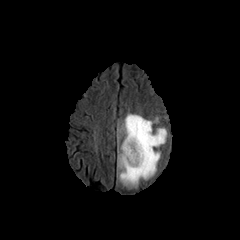
FLAIR MRI.
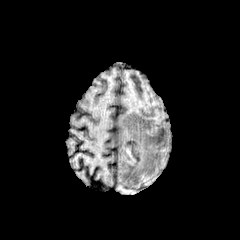
Same slice, T1-weighted magnetic resonance.
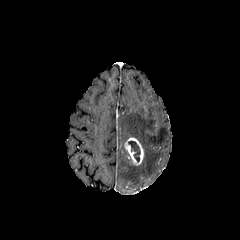
Post-contrast T1-weighted MR of the same slice.
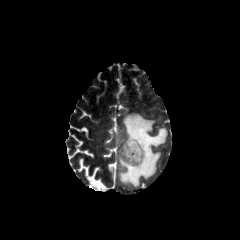
T2-weighted MRI.
Head; 240x240 px
The non-enhancing tumor core is at 128,141,140,161. The enhancing tumor is at 124,137,144,164. The edema appears at 117,112,167,187.